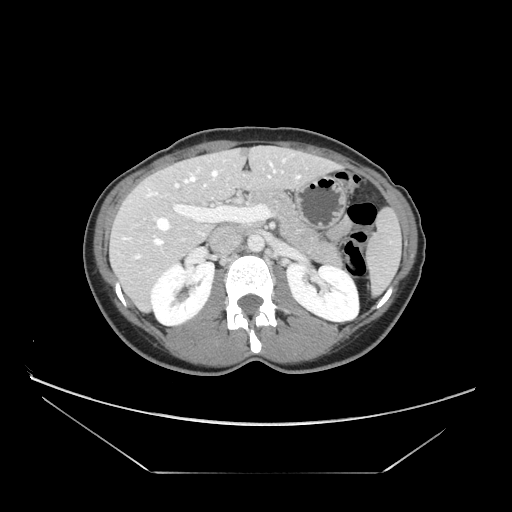 Computed tomography | Image size 512x512

pancreas:
  - region(246, 188, 340, 266)
  - region(241, 222, 259, 229)